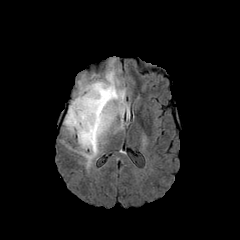
FLAIR MR.
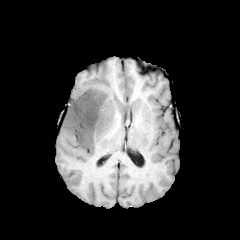
T1-weighted MR image.
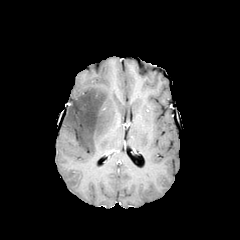
Post-contrast T1-weighted MR image.
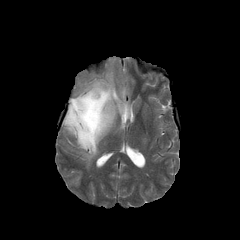
T2-weighted magnetic resonance.
240x240. Head.
Findings:
• non-enhancing tumor core: 69, 89, 105, 142
• edema: 63, 69, 129, 165